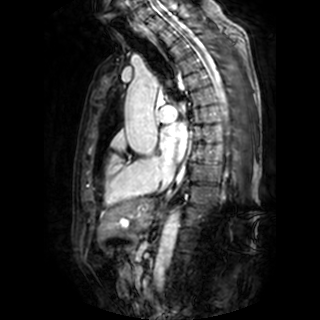

Heart; MR

left_atrium:
  - x1=160, y1=123, x2=187, y2=162